Lung | Slice 151 of 277 | Computed tomography

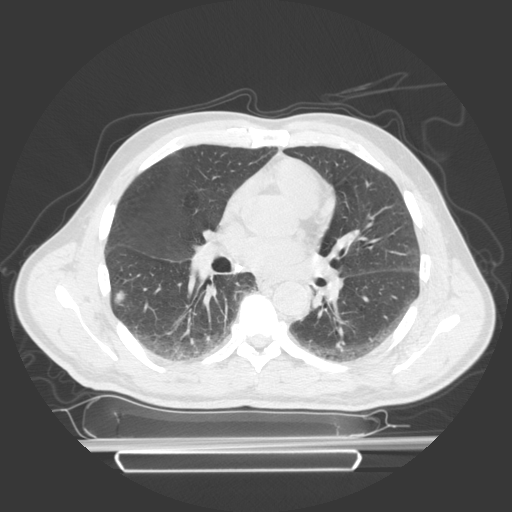
Lung tumor = bbox(114, 291, 124, 302).